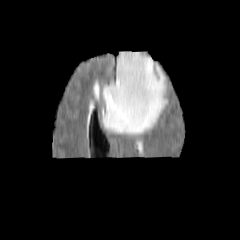
FLAIR MR.
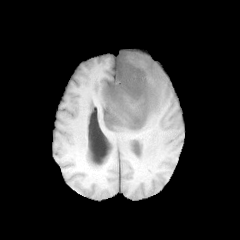
Same slice, T1-weighted MR.
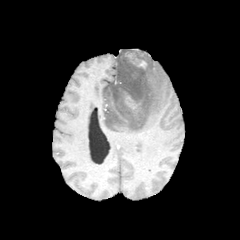
Post-contrast T1-weighted MRI.
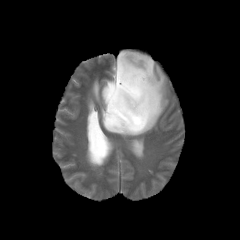
T2-weighted MR image.
240x240.
<segmentation>
  <edema><bbox>101, 51, 168, 135</bbox></edema>
  <non-enhancing_tumor_core><bbox>108, 51, 151, 123</bbox></non-enhancing_tumor_core>
</segmentation>